Slice 586/689, CT

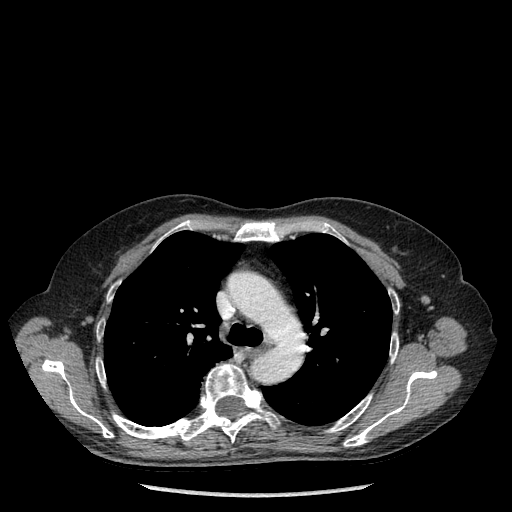 bone: [96, 358, 105, 387], [112, 364, 279, 442], [320, 223, 346, 242], [41, 358, 113, 437], [326, 394, 371, 432], [343, 370, 437, 446], [96, 321, 104, 340], [234, 221, 280, 241], [388, 288, 399, 313], [153, 220, 193, 248], [390, 333, 398, 362], [107, 286, 113, 301] | lung: [104, 231, 262, 426], [262, 233, 392, 425]